Computed tomography 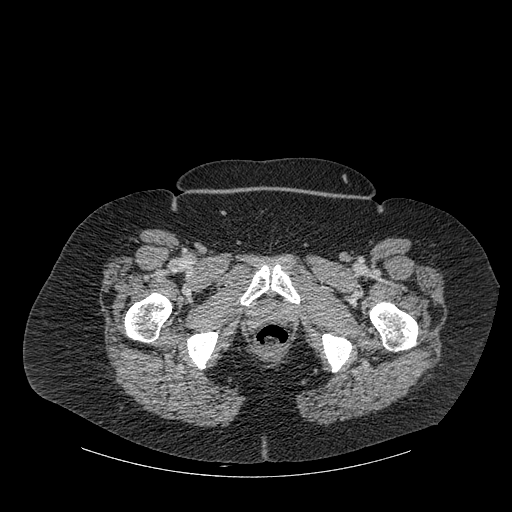 - bone: bbox(187, 332, 217, 369); bbox(240, 264, 299, 305); bbox(125, 293, 171, 342); bbox(322, 334, 351, 371); bbox(370, 302, 417, 351)